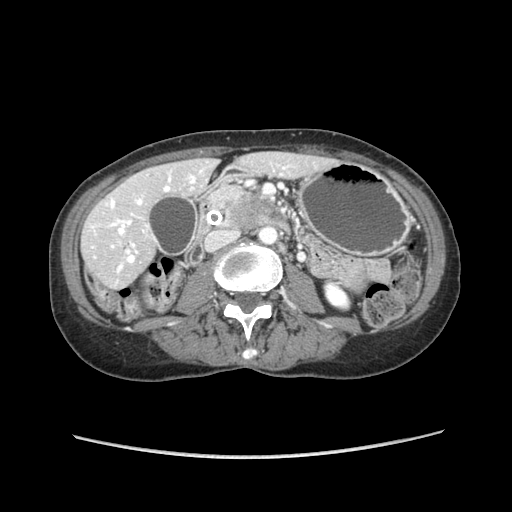 Computed tomography; 512x512 px
pancreas: {"x1": 207, "y1": 186, "x2": 280, "y2": 228} | pancreatic tumor: {"x1": 225, "y1": 194, "x2": 271, "y2": 229}